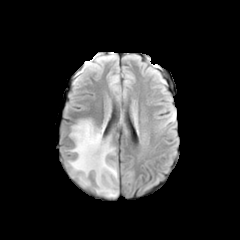
FLAIR magnetic resonance.
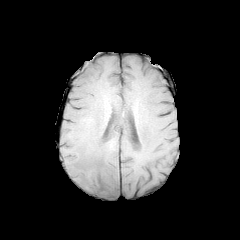
T1-weighted MR.
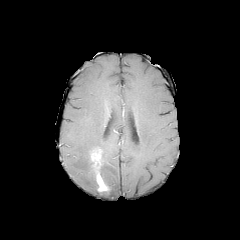
Same slice, post-contrast T1-weighted MR.
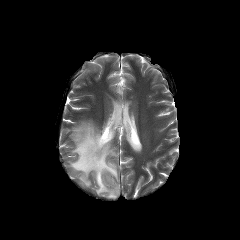
T2-weighted magnetic resonance.
Brain
{"edema": ["[69, 120, 118, 197]"], "non-enhancing_tumor_core": ["[85, 147, 105, 179]"], "enhancing_tumor": ["[90, 151, 107, 191]"]}